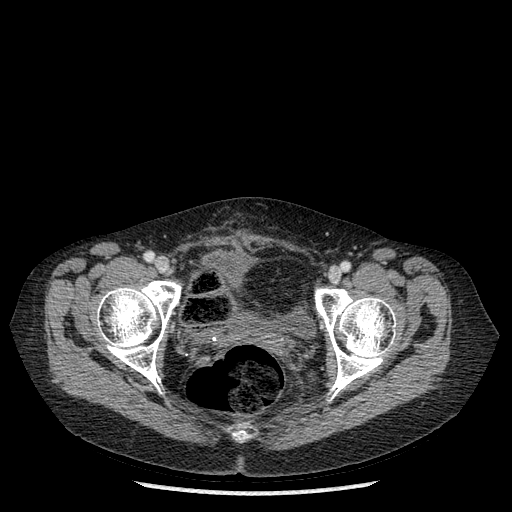 Lower abdomen; CT scan slice
bone:
  - bbox(95, 280, 181, 392)
  - bbox(314, 287, 396, 400)
  - bbox(233, 430, 249, 442)
urinary_bladder:
  - bbox(198, 249, 296, 345)